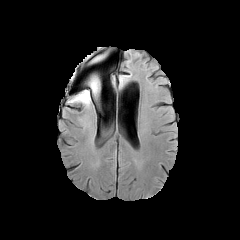
FLAIR MRI.
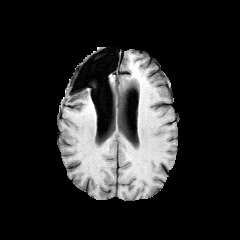
T1-weighted MRI.
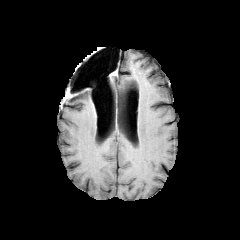
Post-contrast T1-weighted MR.
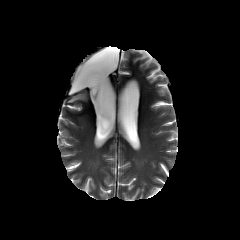
T2-weighted MRI.
240x240.
The edema is bounded by region(68, 73, 99, 106).